Slice 11 of 20 | Prostate
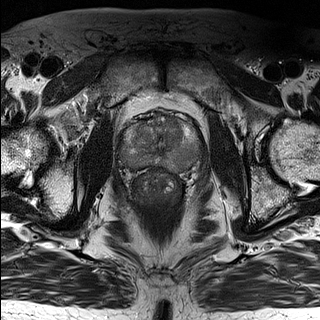
T2-weighted magnetic resonance.
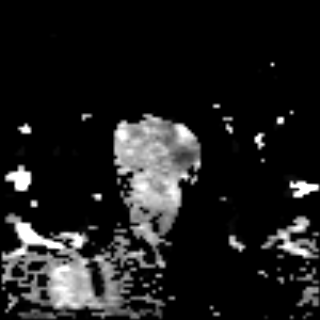
ADC MR image.
<segmentation>
  <prostate_transition_zone>x1=134 y1=120 x2=184 y2=154</prostate_transition_zone>
  <prostate_peripheral_zone>x1=124 y1=120 x2=196 y2=171</prostate_peripheral_zone>
</segmentation>